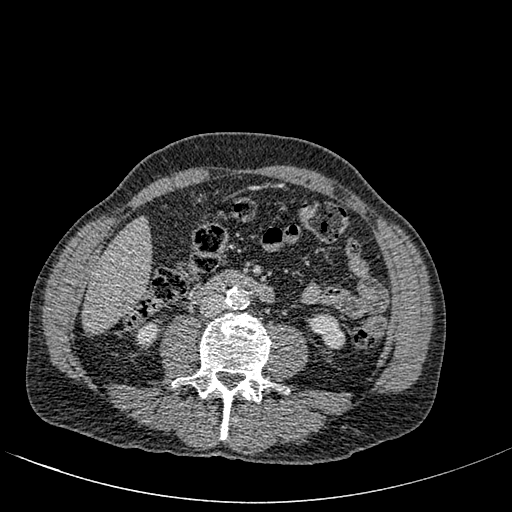
Liver, CT scan slice
kidney:
  - (137, 330, 154, 344)
  - (309, 314, 344, 348)
liver:
  - (83, 218, 150, 331)